Slice index 98; CT image
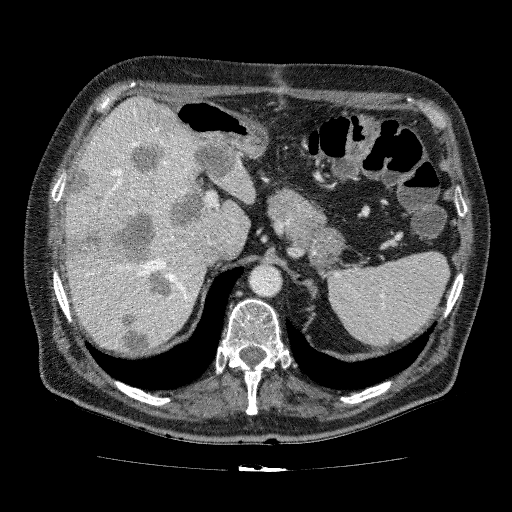

Liver — rect(64, 95, 250, 354); rect(212, 158, 255, 204).
Liver lesion — rect(67, 162, 93, 197); rect(93, 193, 103, 204); rect(189, 137, 240, 181); rect(143, 270, 176, 300); rect(64, 210, 157, 266); rect(126, 140, 167, 176); rect(119, 312, 151, 355); rect(165, 181, 208, 234).